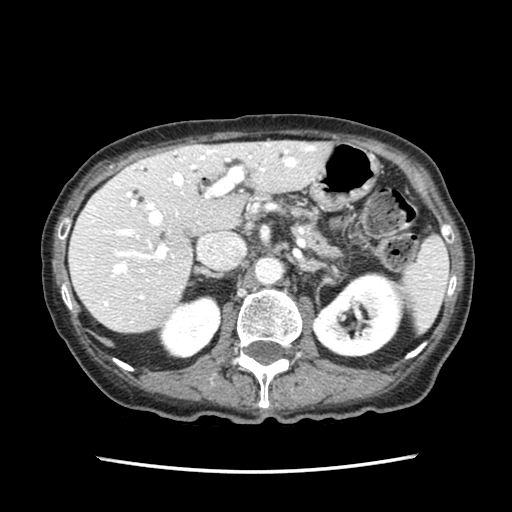

CT image.
Annotated regions:
• pancreas: 305,228,340,259